CT image. 512x512. Slice index 301.

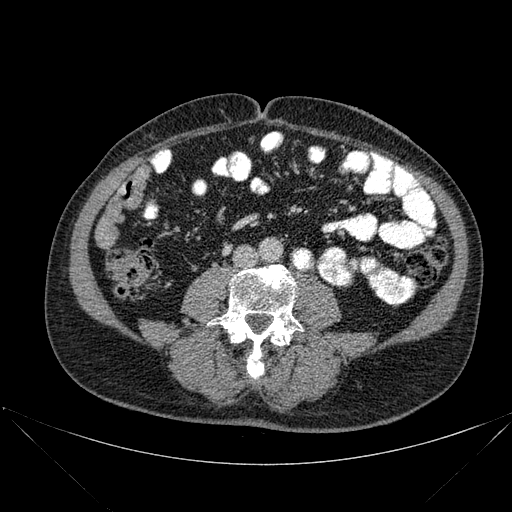
Bone: 210, 264, 303, 379.